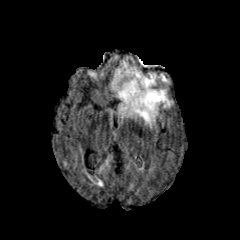
FLAIR magnetic resonance.
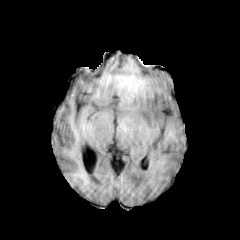
T1-weighted MRI.
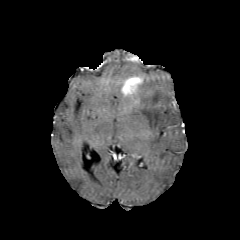
Post-contrast T1-weighted MR.
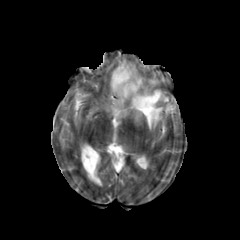
Same slice, T2-weighted MRI.
Brain
Edema at l=112, t=62, r=170, b=127.
Enhancing tumor at l=121, t=76, r=142, b=95.